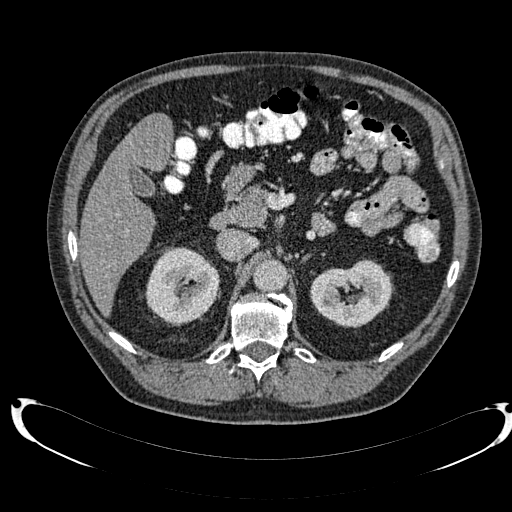

Liver | CT slice
Annotated regions:
- liver: <bbox>81, 114, 172, 316</bbox>
- kidney: <bbox>146, 247, 219, 324</bbox>, <bbox>310, 260, 392, 327</bbox>